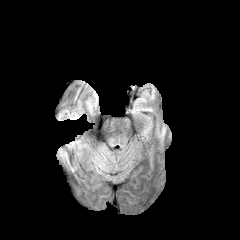
FLAIR magnetic resonance.
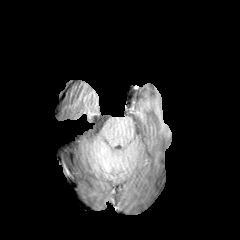
T1-weighted magnetic resonance.
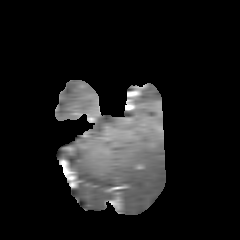
Same slice, post-contrast T1-weighted magnetic resonance.
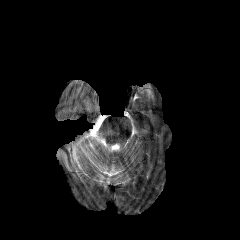
T2-weighted MR image of the same slice.
240x240 px.
{
  "edema": [
    "l=58, t=109, r=80, b=120",
    "l=58, t=136, r=84, b=171"
  ]
}